FLAIR MRI.
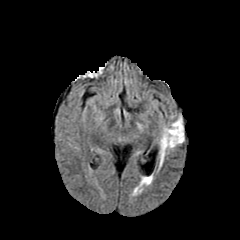
T1-weighted MR image.
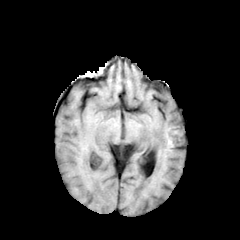
Post-contrast T1-weighted magnetic resonance.
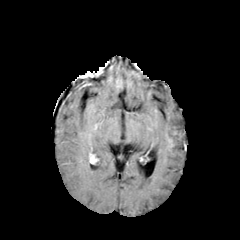
T2-weighted MRI.
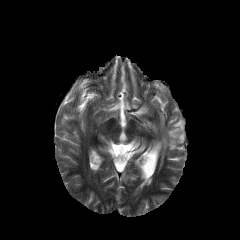
Image size 240x240; Brain
2 edema regions appear at [158,116,184,164], [142,177,151,185].